CT scan slice; Slice index 498 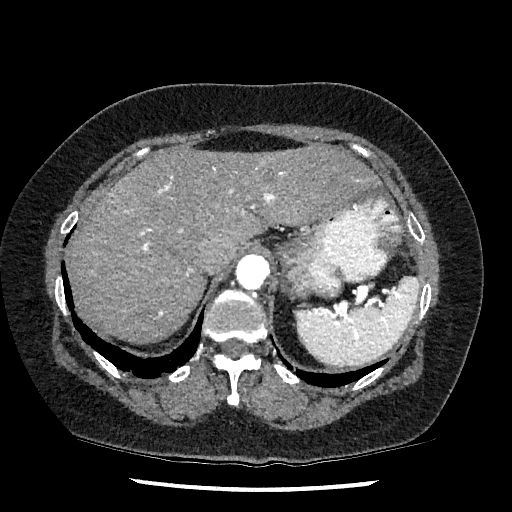

The liver is bounded by <box>69,145,380,343</box>.